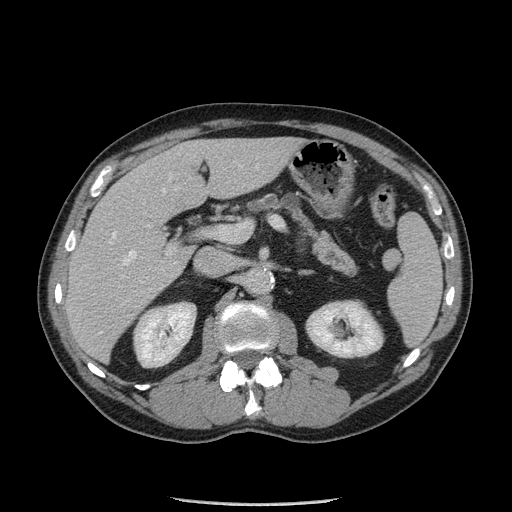

Computed tomography

pancreas: left=246, top=193, right=358, bottom=277 | pancreatic tumor: left=282, top=193, right=300, bottom=210